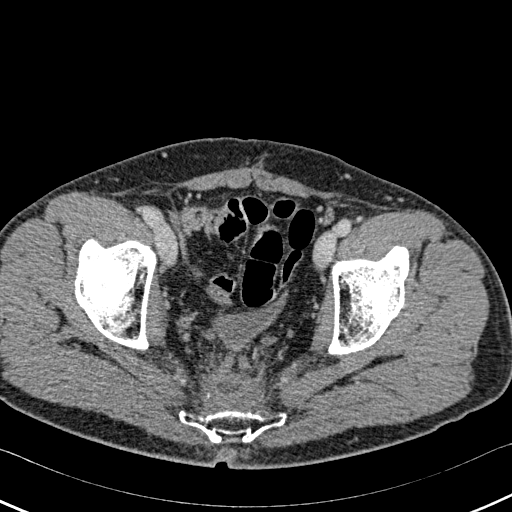 Computed tomography | 512x512
3 bone regions appear at 75,239,155,348; 179,411,286,442; 329,246,408,354.